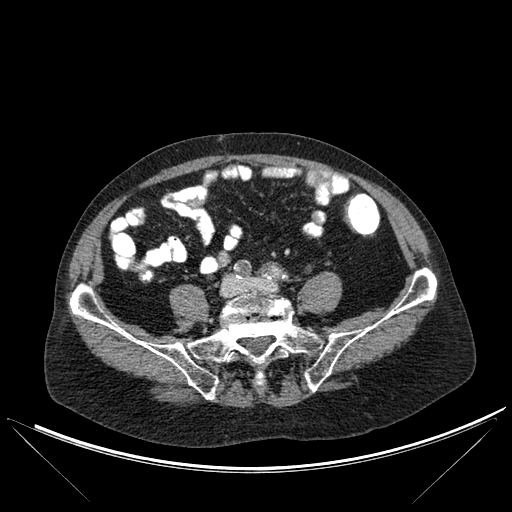 CT slice | Image size 512x512
{"bone": ["box(70, 268, 436, 399)"]}